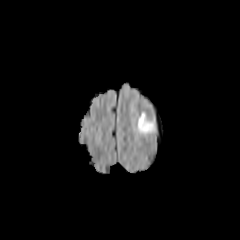
FLAIR MR.
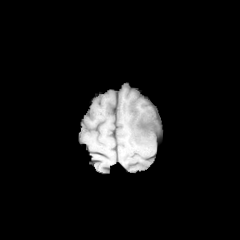
T1-weighted magnetic resonance of the same slice.
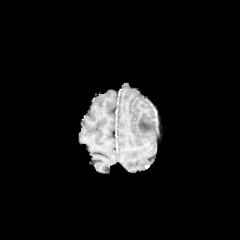
Post-contrast T1-weighted MR image.
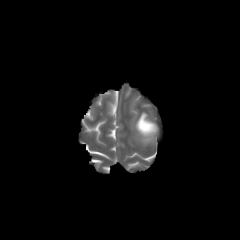
T2-weighted MRI of the same slice.
Brain | 240x240
The edema is located at bbox=[137, 112, 159, 145].